Slice index 86; Brain; 240x240 px
FLAIR MR image.
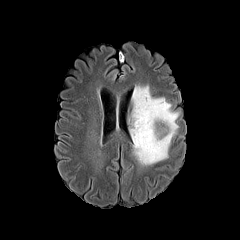
T1-weighted MR.
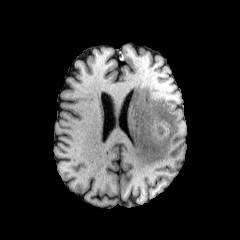
Post-contrast T1-weighted magnetic resonance.
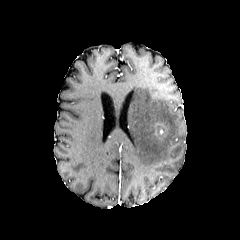
T2-weighted MRI.
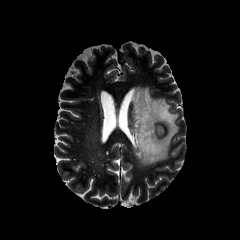
non-enhancing_tumor_core:
  - x1=154 y1=122 x2=169 y2=140
edema:
  - x1=130 y1=86 x2=178 y2=165